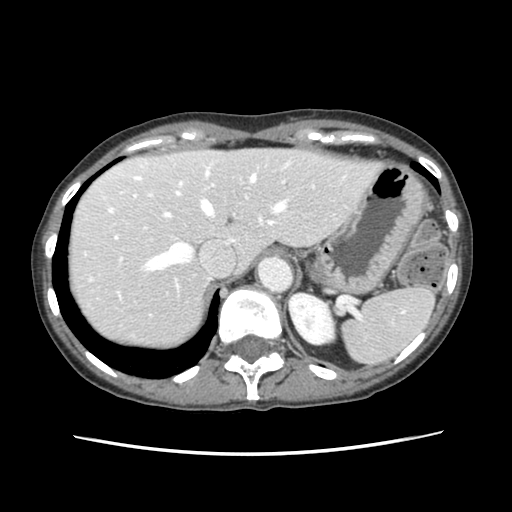
CT scan slice; Abdomen

{
  "spleen": [
    "<bbox>341, 288, 432, 363</bbox>"
  ]
}